Brain; Slice index 67
FLAIR MR image.
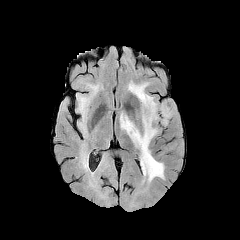
T1-weighted MR image.
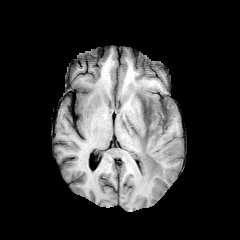
Post-contrast T1-weighted magnetic resonance.
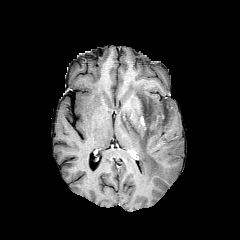
T2-weighted MRI.
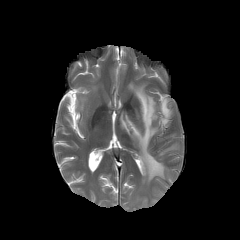
Edema = l=120, t=82, r=171, b=182.
Non-enhancing tumor core = l=142, t=103, r=153, b=133.